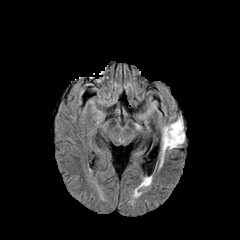
FLAIR magnetic resonance.
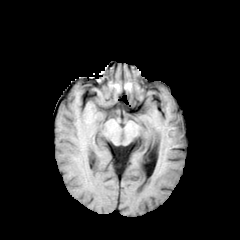
T1-weighted MRI.
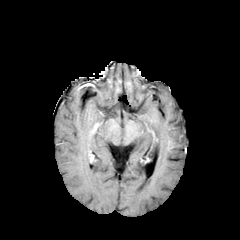
Post-contrast T1-weighted magnetic resonance.
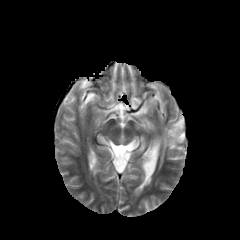
T2-weighted MRI of the same slice.
Head
The edema appears at box(161, 117, 184, 159).